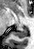
Magnetic resonance | Hippocampus | 34x49
posterior_hippocampus:
  - rect(14, 29, 27, 37)